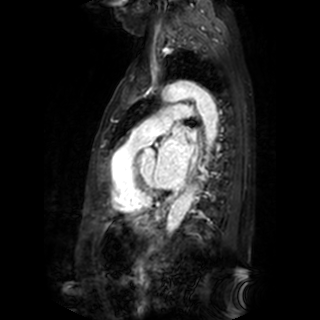 Cardiac | MRI
Left atrium at box=[155, 126, 193, 188].